Field of view 500 mm wide, 2.50 mm slice spacing; CT scan slice; Abdomen; Slice 46 of 93 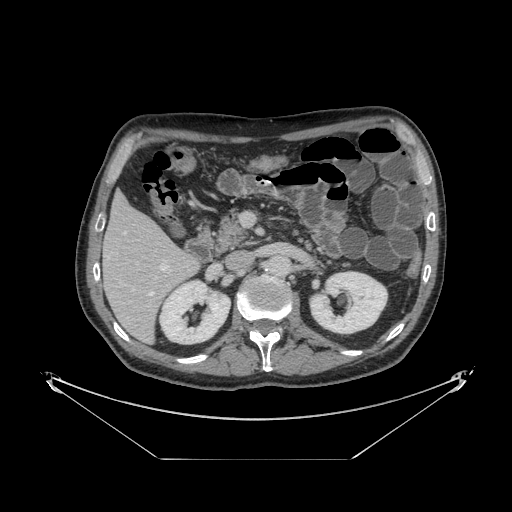
<segmentation>
  <pancreas>rect(287, 225, 314, 253); rect(213, 207, 248, 255)</pancreas>
</segmentation>